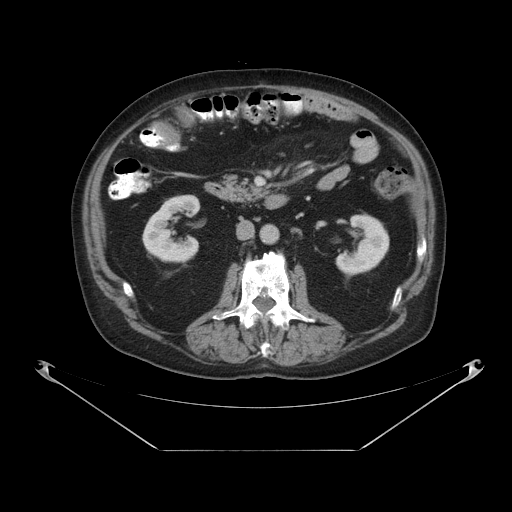 512x512, CT
colon_tumor:
  - rect(153, 122, 180, 148)
  - rect(177, 106, 194, 124)